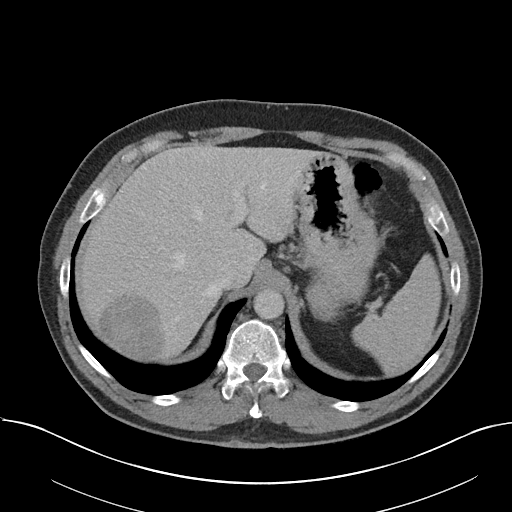 Computed tomography.
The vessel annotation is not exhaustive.
<segmentation>
  <hepatic_vessel>203,279,229,296; 165,231,166,232; 167,333,170,335; 234,182,246,220; 197,210,202,219; 153,238,155,240; 249,247,250,248; 252,257,256,259; 258,249,264,256; 173,253,189,267; 176,318,178,320; 249,218,253,221</hepatic_vessel>
  <liver_tumor>101,296,165,360</liver_tumor>
</segmentation>